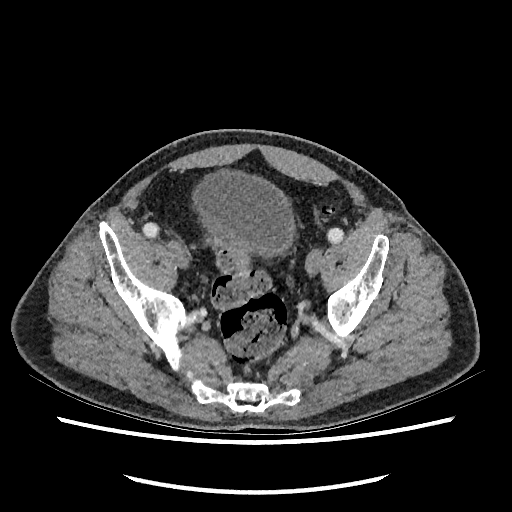
CT slice | Lower abdomen
• urinary bladder: {"x1": 193, "y1": 171, "x2": 295, "y2": 258}